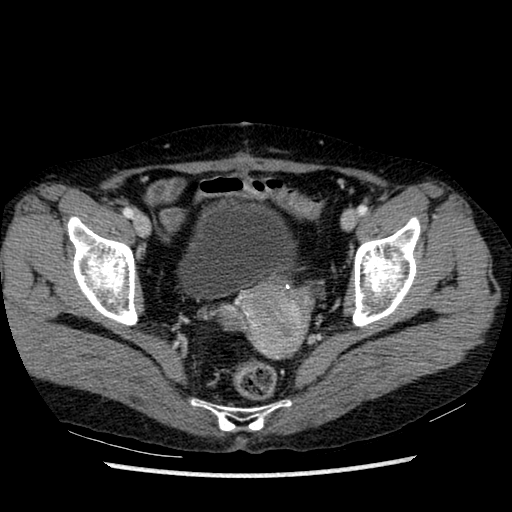

CT scan slice | Lower abdomen
- urinary bladder: (176,195,306,299)